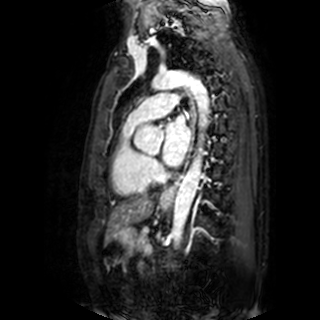
MRI slice; 320x320
Left atrium: bounding box (163,115,190,166).